Head | Slice index 112 | 240x240
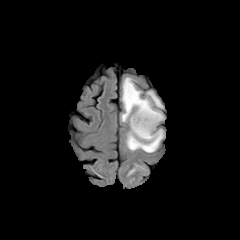
FLAIR MRI.
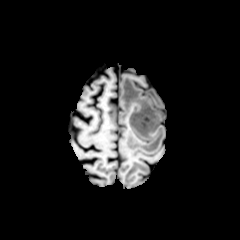
T1-weighted MRI.
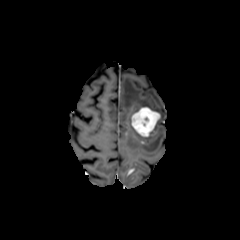
Post-contrast T1-weighted MRI of the same slice.
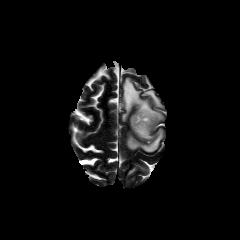
T2-weighted MR image of the same slice.
enhancing tumor: x1=130, y1=107, x2=160, y2=137 | edema: x1=121, y1=77, x2=163, y2=122; x1=126, y1=126, x2=163, y2=152